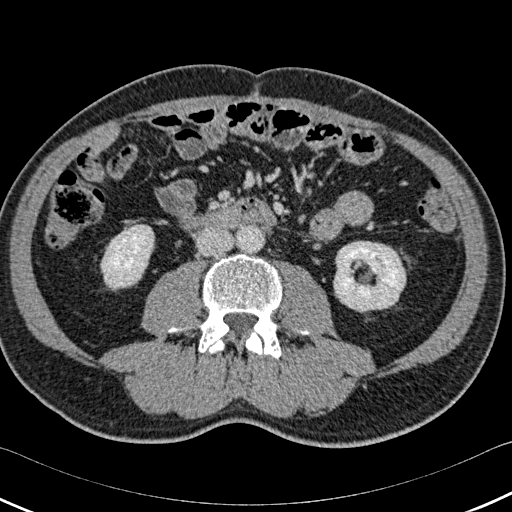 CT slice

2 kidney regions are located at [x1=334, y1=242, x2=405, y2=310], [x1=101, y1=225, x2=153, y2=287]. The bone is at [x1=198, y1=254, x2=281, y2=358].